CT image. Abdomen. Image width 367 mm. 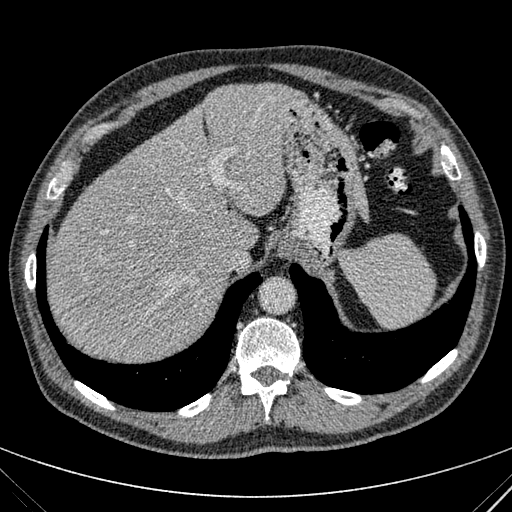

2 liver regions appear at {"x1": 351, "y1": 175, "x2": 367, "y2": 219}, {"x1": 47, "y1": 83, "x2": 305, "y2": 360}.